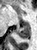
37x50 | Hippocampus | MRI
Posterior hippocampus — (x1=15, y1=24, x2=30, y2=38).